Slice 117 of 155.
FLAIR magnetic resonance.
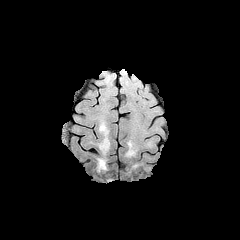
T1-weighted MR.
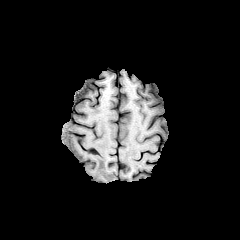
Post-contrast T1-weighted MR.
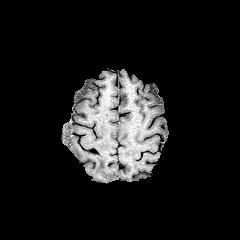
T2-weighted MRI.
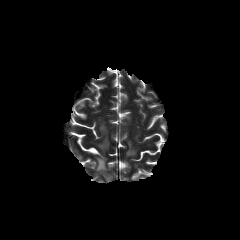
Edema: bounding box bbox(97, 136, 109, 152); bbox(95, 156, 107, 173).